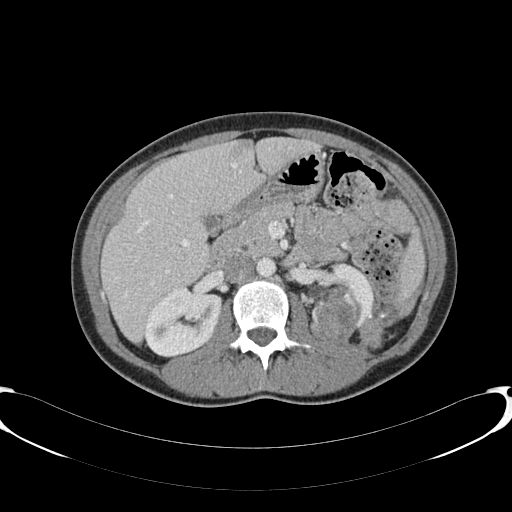

CT
The liver is located at (103,138,317,340). 2 kidney regions appear at (145,282,220,355), (312,264,373,350). The liver lesion lies within (234,140,250,155).